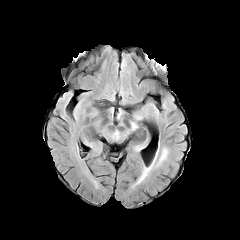
FLAIR MR.
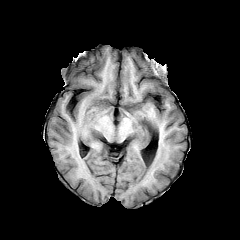
Same slice, T1-weighted MR.
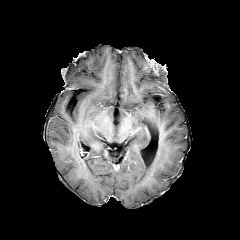
Post-contrast T1-weighted MRI.
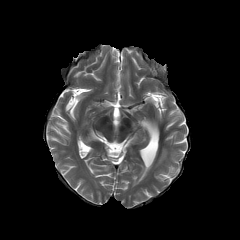
Same slice, T2-weighted MRI.
Brain
* edema: [156,148,168,165], [137,150,158,183]